Field of view 240 mm wide, 1.00 mm slice spacing; Head
FLAIR MR image.
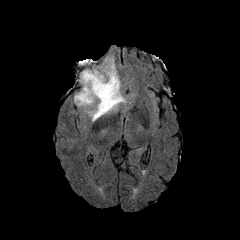
T1-weighted MR.
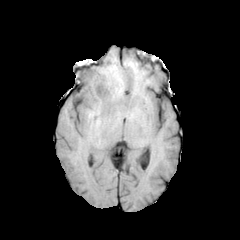
Post-contrast T1-weighted MRI.
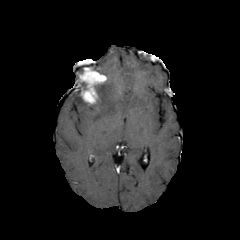
T2-weighted MR image.
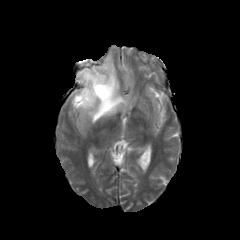
The enhancing tumor is at box=[77, 64, 108, 105]. The edema lies within box=[73, 55, 126, 121].